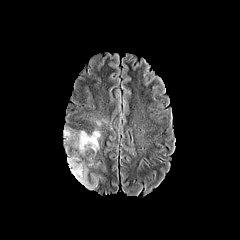
FLAIR MR image.
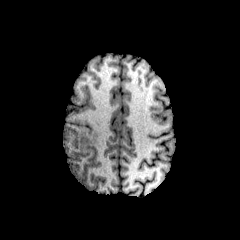
T1-weighted MR image of the same slice.
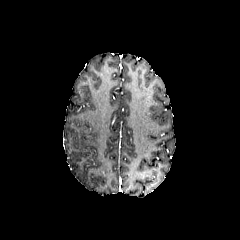
Post-contrast T1-weighted MR image.
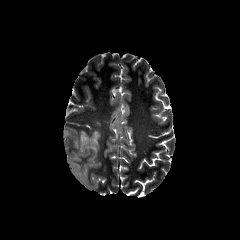
T2-weighted MR image of the same slice.
edema:
  - (64,130,101,155)
  - (67,156,87,186)